Field of view 350x350 mm. Lower abdomen. 512x512 px. CT image. 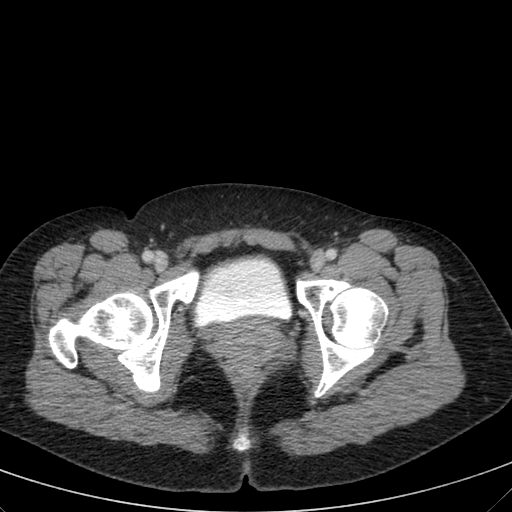
* urinary bladder: box(195, 260, 290, 325)